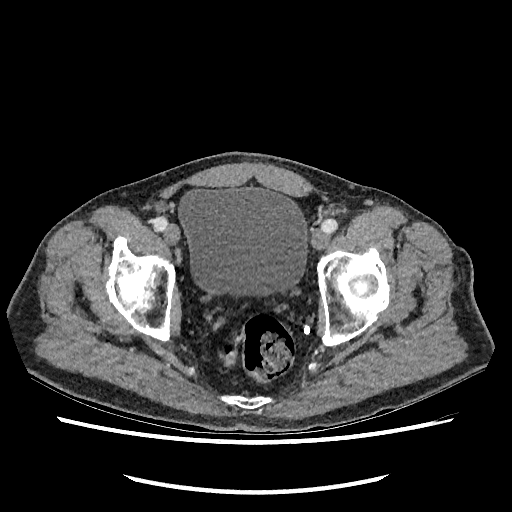

Computed tomography | Lower abdomen

urinary bladder: <bbox>178, 186, 307, 295</bbox>